FLAIR MR.
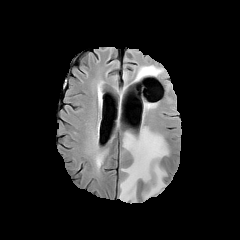
T1-weighted magnetic resonance.
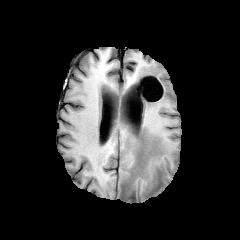
Post-contrast T1-weighted magnetic resonance.
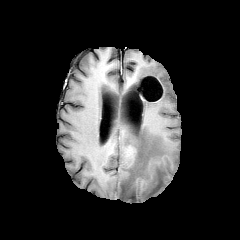
T2-weighted magnetic resonance.
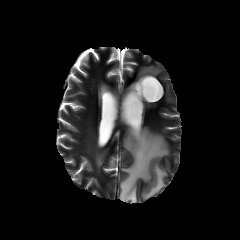
enhancing tumor: x1=126, y1=145, x2=135, y2=153 | non-enhancing tumor core: x1=133, y1=149, x2=143, y2=167 | edema: x1=137, y1=66, x2=160, y2=79; x1=119, y1=126, x2=168, y2=201